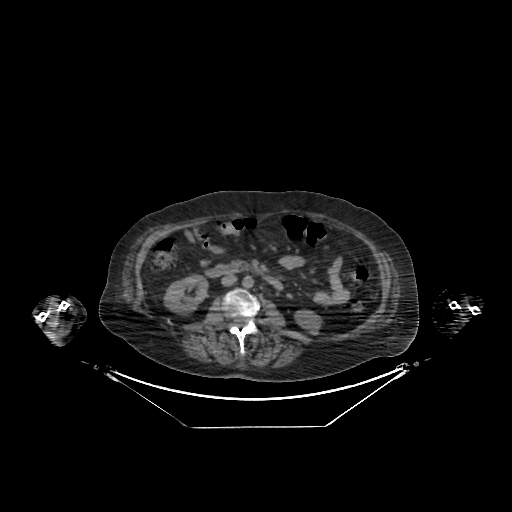 CT slice. Abdomen.

2 kidney regions are bounded by 163 275 208 314, 294 310 321 334.